240x240 px; Slice index 74
FLAIR magnetic resonance.
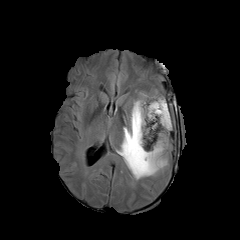
T1-weighted magnetic resonance.
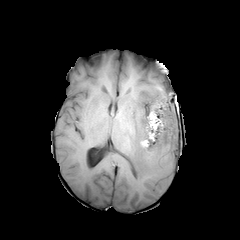
Post-contrast T1-weighted MR image.
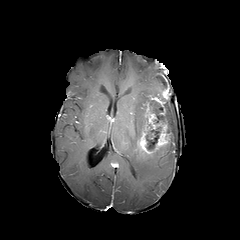
T2-weighted magnetic resonance.
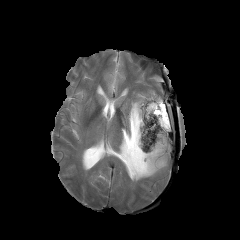
Edema: bounding box <box>108,91,173,181</box>, <box>109,71,119,88</box>, <box>149,102,159,112</box>.
Enhancing tumor: bounding box <box>137,137,143,151</box>, <box>156,135,167,149</box>.
Non-enhancing tumor core: bounding box <box>155,104,165,113</box>, <box>132,120,140,141</box>, <box>140,104,168,154</box>.